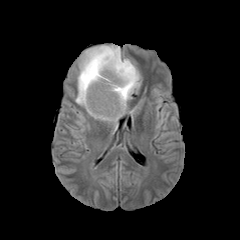
FLAIR MR.
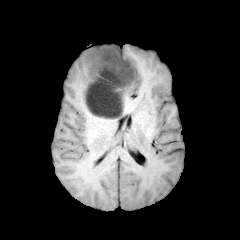
T1-weighted MR of the same slice.
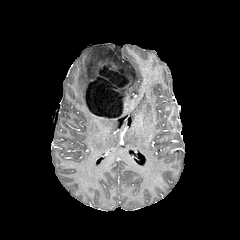
Same slice, post-contrast T1-weighted magnetic resonance.
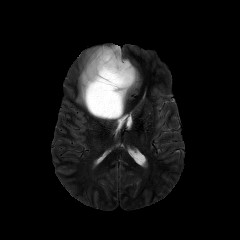
T2-weighted MRI.
The non-enhancing tumor core is located at <box>84,47,134,117</box>. 2 edema regions appear at <box>115,45,140,105</box>, <box>75,44,120,125</box>.